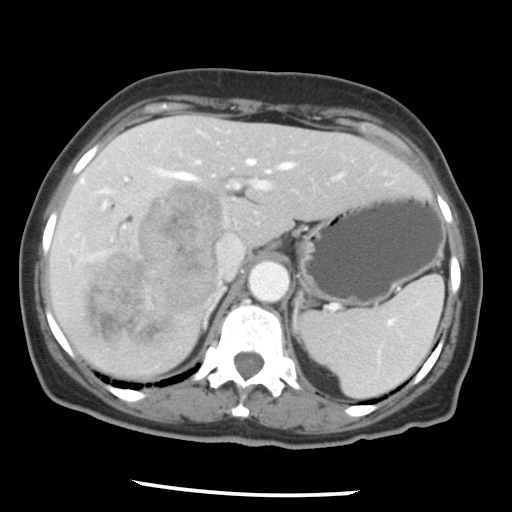

CT scan slice. Liver. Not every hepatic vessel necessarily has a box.
The liver tumor is bounded by 80:183:224:349. 12 hepatic vessel regions appear at 81:177:86:184, 149:167:197:180, 233:183:239:187, 95:187:112:194, 62:244:66:248, 62:233:63:241, 67:249:103:261, 246:158:255:165, 219:236:242:274, 281:162:291:169, 252:180:267:187, 266:169:271:172.